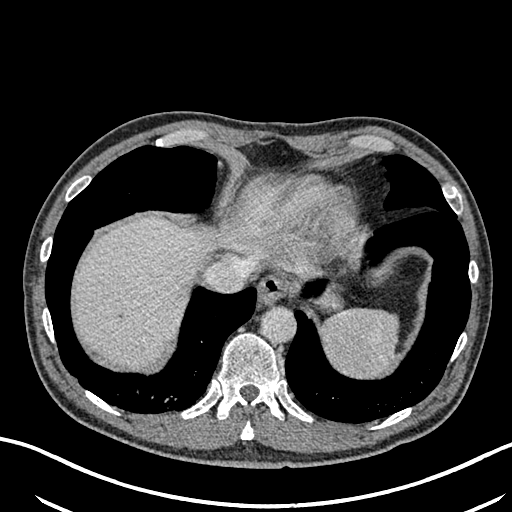

Liver; CT

Liver — rect(71, 218, 208, 367); rect(247, 180, 276, 222).